Image size 240x240
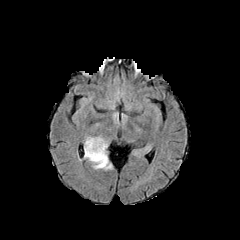
FLAIR MRI.
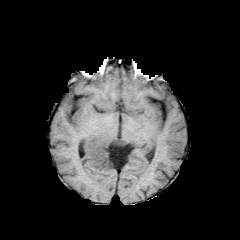
T1-weighted MR.
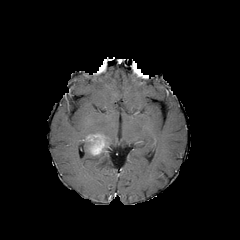
Same slice, post-contrast T1-weighted MRI.
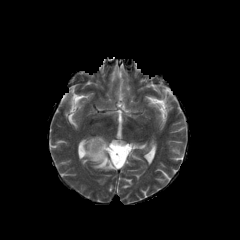
T2-weighted MR image of the same slice.
Edema: [83,142,112,170].
Enhancing tumor: [82,135,109,156].